CT; 512x512 px; Slice 133 of 856
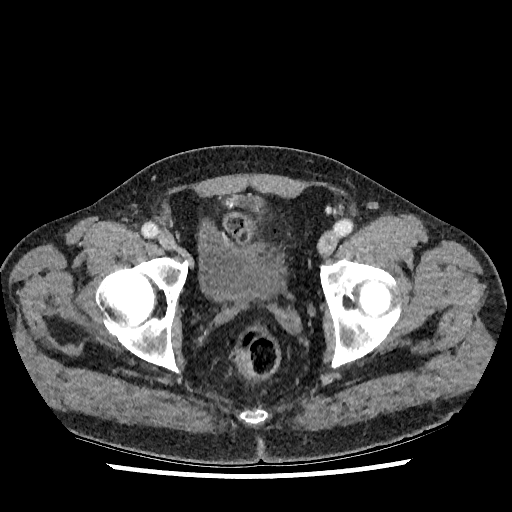 urinary_bladder:
  - region(198, 226, 286, 309)
  - region(222, 199, 260, 205)
  - region(253, 210, 263, 221)